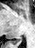
Magnetic resonance | Image size 35x48
• posterior hippocampus: 13:37:21:42